CT scan slice | Abdomen | 512x512 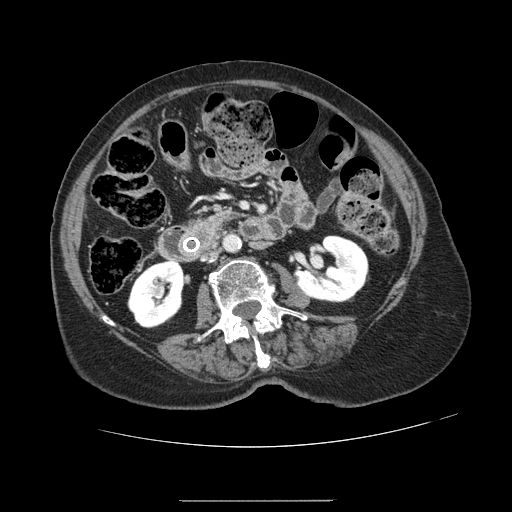

pancreas: bbox(180, 205, 234, 259) | pancreatic tumor: bbox(196, 229, 211, 244)